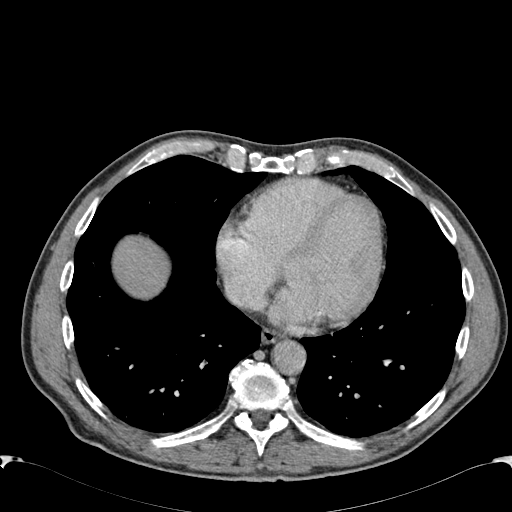

CT slice; Abdomen; 512x512 px
<segmentation>
  <liver>x1=113, y1=238, x2=169, y2=297</liver>
</segmentation>